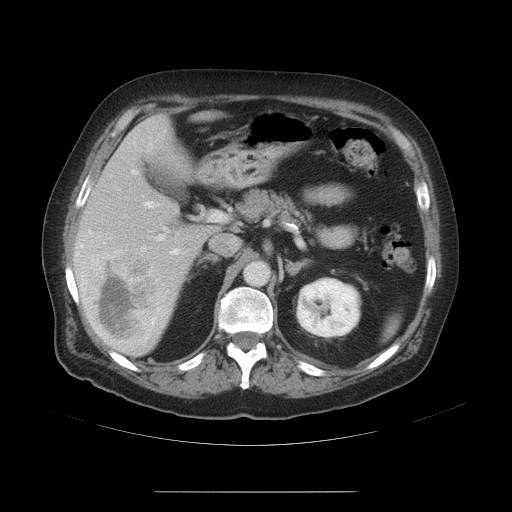

512x512 | Liver | CT

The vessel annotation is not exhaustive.
9 hepatic vessel regions are located at bbox=[131, 170, 137, 173]; bbox=[163, 227, 167, 232]; bbox=[89, 231, 91, 233]; bbox=[171, 249, 179, 254]; bbox=[156, 235, 164, 240]; bbox=[149, 143, 151, 148]; bbox=[78, 240, 82, 247]; bbox=[76, 252, 79, 255]; bbox=[145, 201, 157, 207]. The liver tumor is located at bbox=[80, 252, 165, 355].